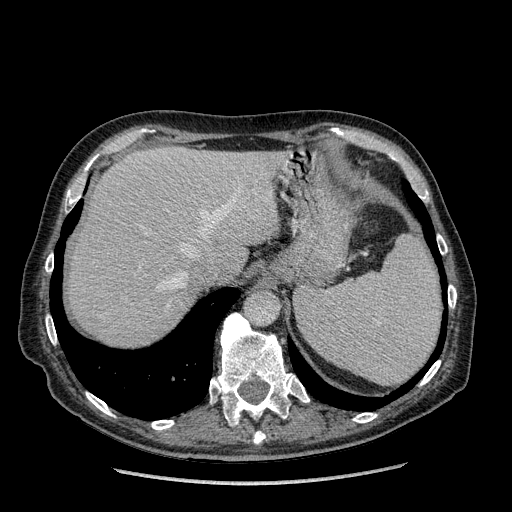

CT slice.
liver: bbox=[69, 147, 285, 347]